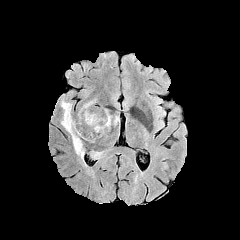
FLAIR MR.
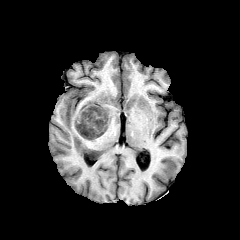
T1-weighted magnetic resonance.
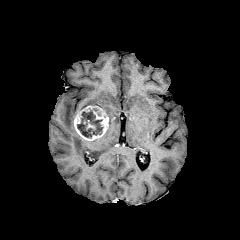
Post-contrast T1-weighted MR image.
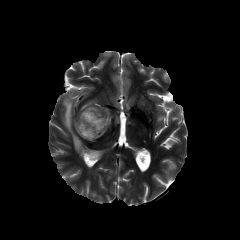
T2-weighted MR of the same slice.
4 edema regions are located at l=90, t=150, r=105, b=159; l=81, t=99, r=95, b=108; l=60, t=98, r=84, b=158; l=105, t=109, r=112, b=128. The non-enhancing tumor core lies within l=77, t=110, r=103, b=137. The enhancing tumor is at l=74, t=106, r=108, b=140.